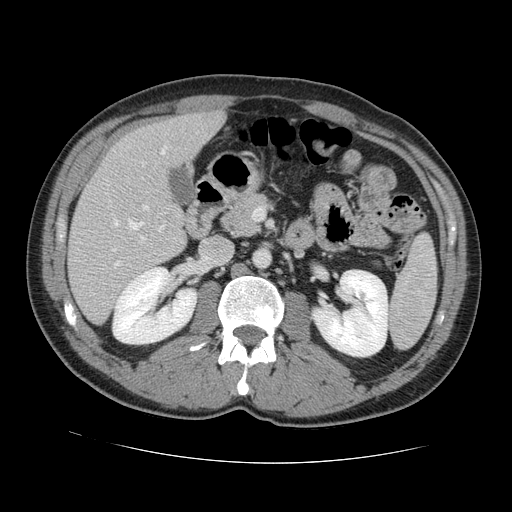

CT

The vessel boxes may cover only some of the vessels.
* hepatic vessel: (x1=112, y1=248, x2=115, y2=250), (x1=109, y1=199, x2=110, y2=202), (x1=113, y1=219, x2=117, y2=225), (x1=142, y1=205, x2=147, y2=209), (x1=158, y1=213, x2=164, y2=217), (x1=105, y1=192, x2=106, y2=194), (x1=113, y1=262, x2=120, y2=266), (x1=161, y1=146, x2=168, y2=154), (x1=139, y1=236, x2=144, y2=242), (x1=129, y1=221, x2=141, y2=229), (x1=140, y1=161, x2=145, y2=165), (x1=158, y1=225, x2=164, y2=230), (x1=112, y1=285, x2=113, y2=287)